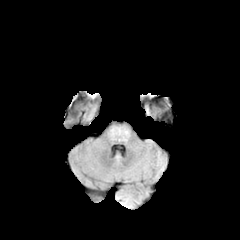
FLAIR MR.
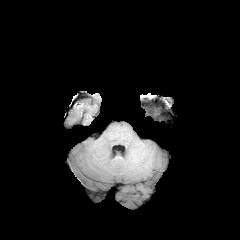
Same slice, T1-weighted MRI.
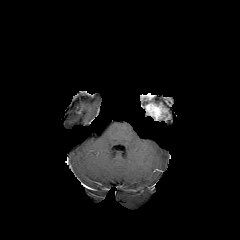
Post-contrast T1-weighted MR image.
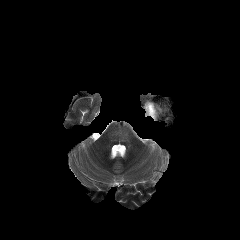
Same slice, T2-weighted MR.
Image size 240x240
{
  "enhancing_tumor": [
    {"x1": 150, "y1": 106, "x2": 159, "y2": 115}
  ]
}